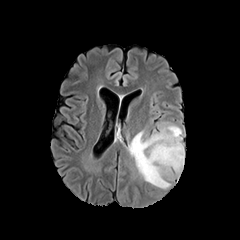
FLAIR MR.
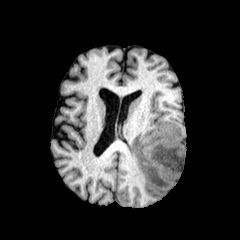
T1-weighted MR image of the same slice.
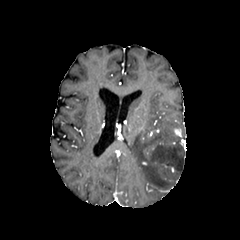
Post-contrast T1-weighted MRI.
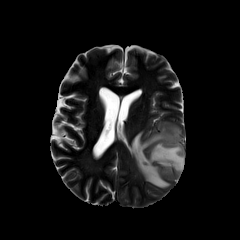
T2-weighted MR image.
Brain
<segmentation>
  <edema>x1=128, y1=122, x2=184, y2=188</edema>
</segmentation>